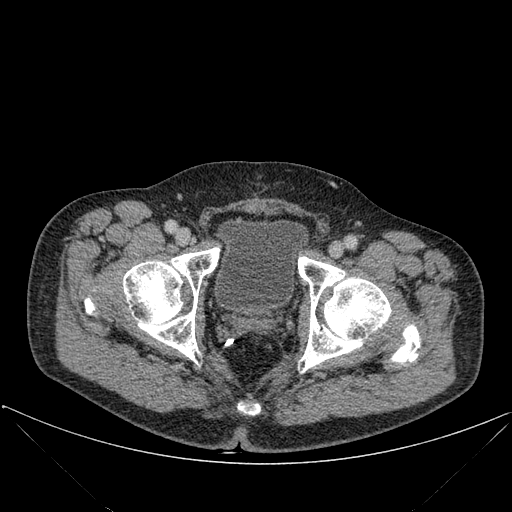

Lower abdomen, 512x512 px, CT image

5 bone regions are located at box=[238, 403, 260, 414]; box=[391, 325, 419, 362]; box=[85, 298, 94, 313]; box=[123, 247, 219, 364]; box=[298, 256, 391, 372]. The urinary bladder is at box=[214, 219, 308, 321].